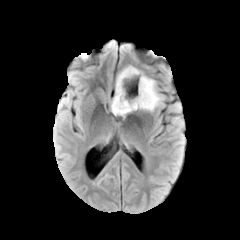
FLAIR MRI.
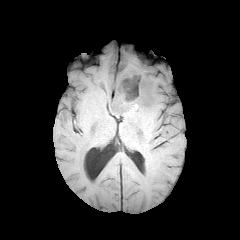
Same slice, T1-weighted MR.
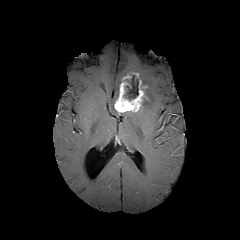
Post-contrast T1-weighted MR image of the same slice.
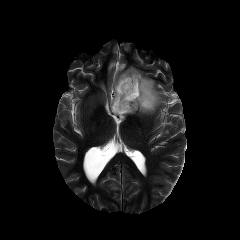
T2-weighted MRI.
Non-enhancing tumor core = (136, 88, 151, 111), (124, 75, 138, 100), (110, 76, 122, 114).
Enhancing tumor = (114, 73, 147, 114).
Edema = (116, 66, 162, 112).